Slice 70 of 122. CT slice. Image size 512x512.
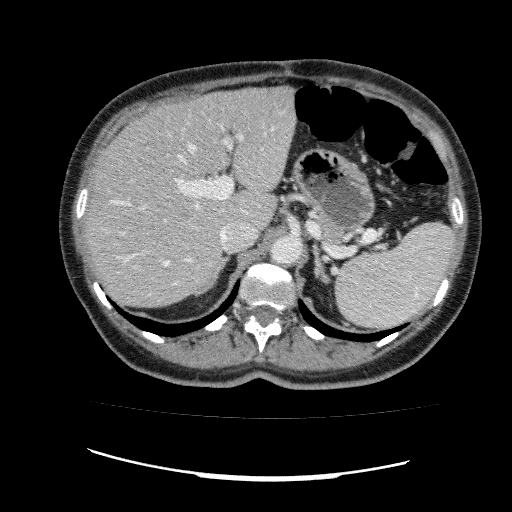
liver: region(82, 86, 296, 307) | kidney: region(326, 287, 334, 295)